FLAIR magnetic resonance.
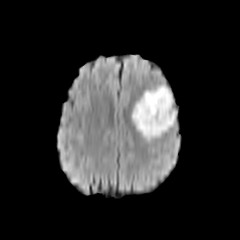
T1-weighted MR.
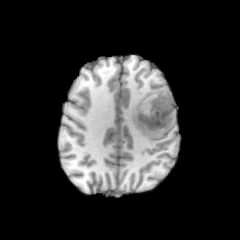
Post-contrast T1-weighted MR image.
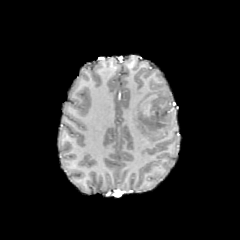
T2-weighted MR image.
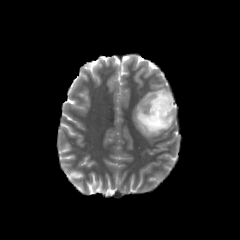
Brain
• non-enhancing tumor core: (138, 91, 172, 130)
• edema: (131, 84, 177, 139)